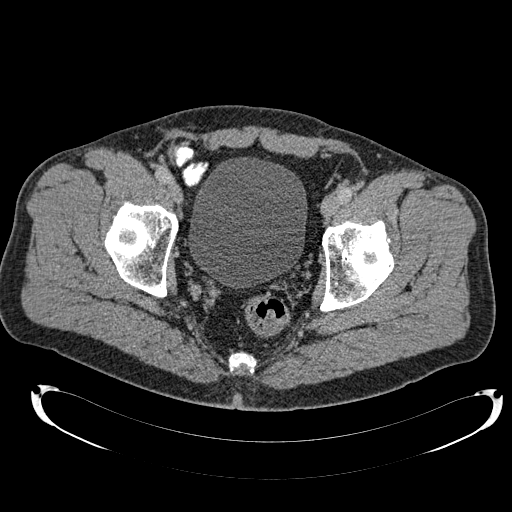

CT | Lower abdomen

Annotated regions:
- urinary bladder: bbox=[188, 157, 307, 287]